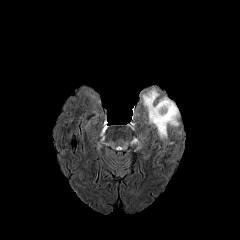
FLAIR MRI.
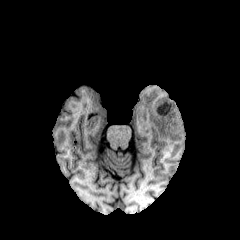
Same slice, T1-weighted MR.
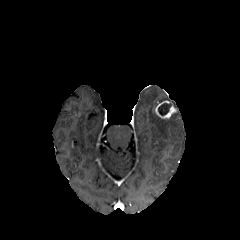
Same slice, post-contrast T1-weighted MRI.
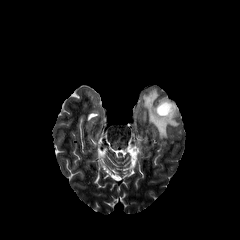
T2-weighted MR.
Brain
The enhancing tumor appears at <box>154,101,175,119</box>. The non-enhancing tumor core appears at <box>157,101,171,115</box>. The edema lies within <box>143,88,179,144</box>.